Head | Slice 105/155 | Field of view 240x240 mm
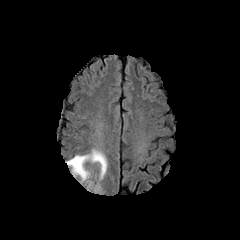
FLAIR MRI.
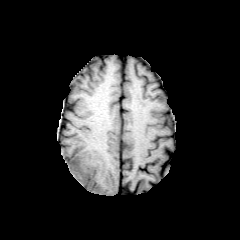
Same slice, T1-weighted MR.
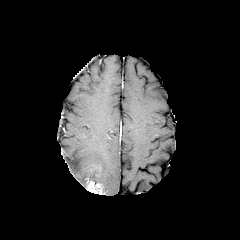
Post-contrast T1-weighted MRI of the same slice.
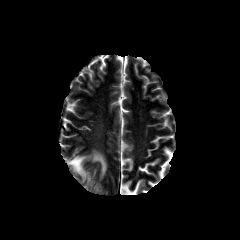
T2-weighted magnetic resonance.
<segmentation>
  <edema>[x1=66, y1=149, x2=107, y2=182]</edema>
  <enhancing_tumor>[x1=85, y1=172, x2=102, y2=193]</enhancing_tumor>
</segmentation>